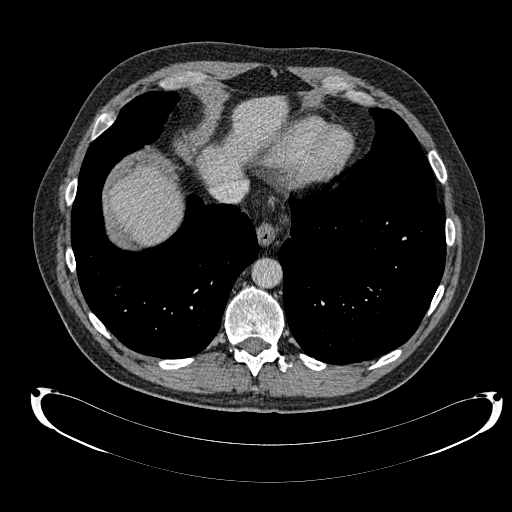

CT slice

liver: [x1=110, y1=168, x2=182, y2=243], [x1=200, y1=97, x2=286, y2=185]